Computed tomography; 512x512 px; Image width 500 mm 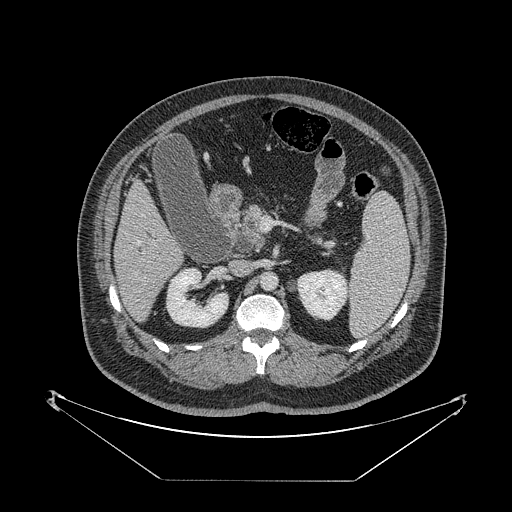 Findings:
• pancreas: l=318, t=240, r=332, b=247; l=237, t=206, r=264, b=251